CT image, Pelvis

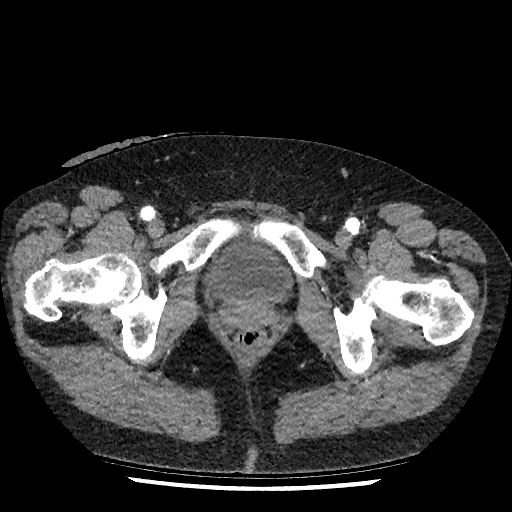

Urinary bladder: bounding box box(204, 230, 293, 301).